Slice 101/155 | Image width 240 mm | Brain
FLAIR MRI.
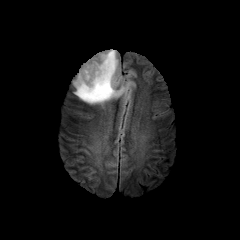
T1-weighted MR image.
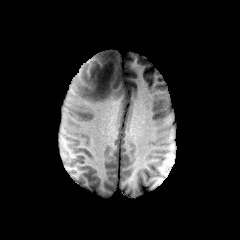
Post-contrast T1-weighted MRI.
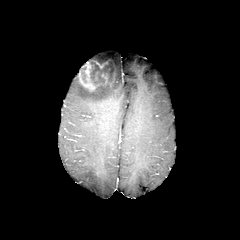
T2-weighted MR.
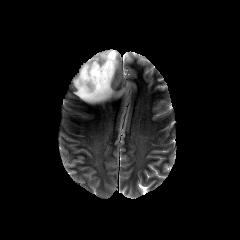
Findings:
- non-enhancing tumor core: 87, 57, 116, 94; 80, 66, 87, 83
- edema: 73, 49, 129, 105
- enhancing tumor: 79, 62, 95, 90